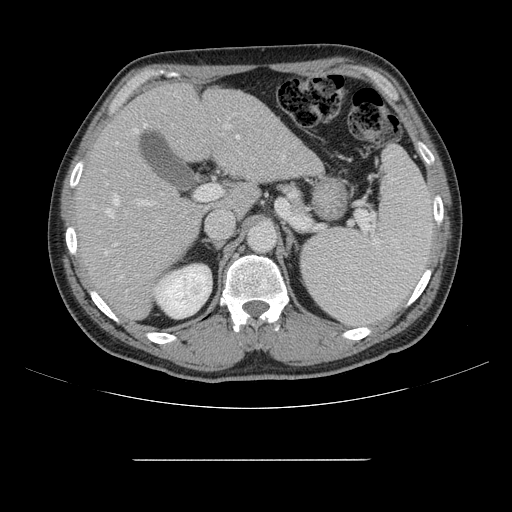

Computed tomography.

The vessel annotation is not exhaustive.
Hepatic vessel = box(113, 195, 118, 203); box(93, 205, 95, 207); box(116, 142, 117, 144); box(283, 154, 284, 156); box(105, 183, 106, 184); box(236, 135, 239, 138); box(113, 244, 116, 245); box(106, 209, 113, 217); box(105, 250, 107, 255); box(224, 124, 231, 127); box(119, 275, 122, 278); box(136, 200, 150, 205); box(195, 182, 222, 200).